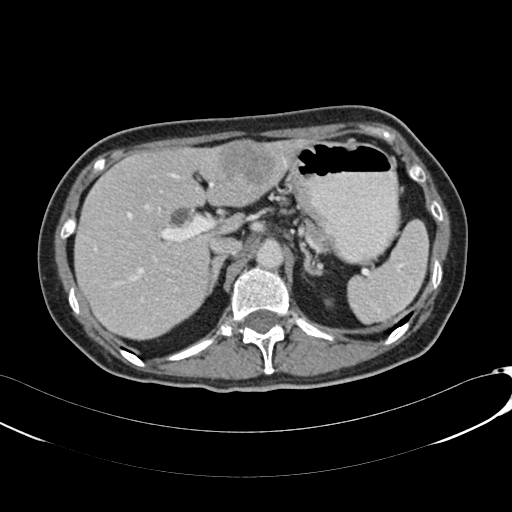
Abdomen. CT.

Segmented structures:
- kidney: (325, 287, 341, 303)
- liver: (74, 139, 311, 338)
- liver lesion: (217, 141, 275, 183)